CT image 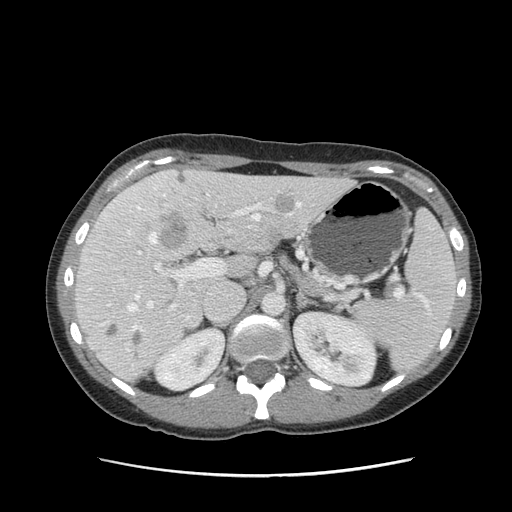

{"pancreas": ["[278,256,329,295]"]}